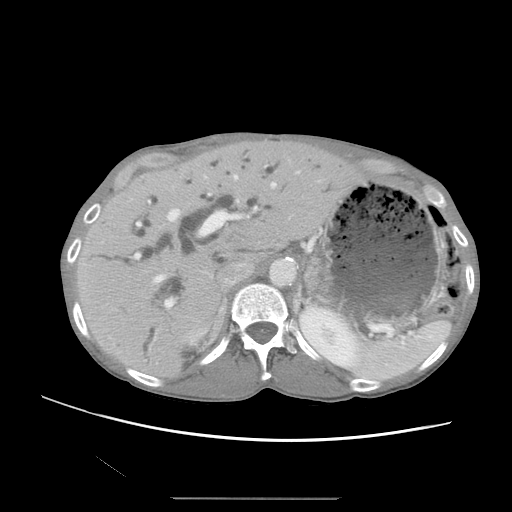 Abdomen; CT

The pancreas is located at (x1=307, y1=261, x2=319, y2=285).